Slice 372 of 391, CT
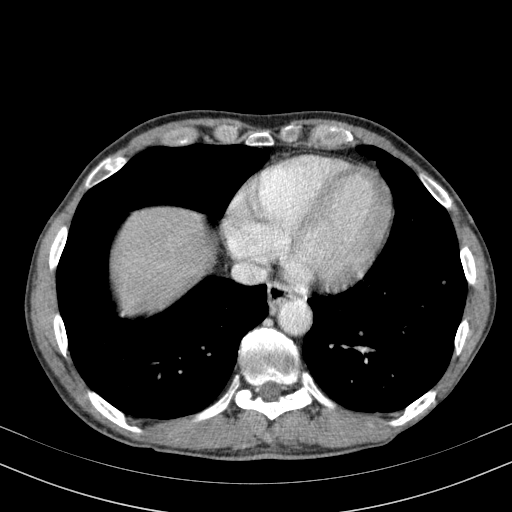

The liver appears at 108:206:219:314.